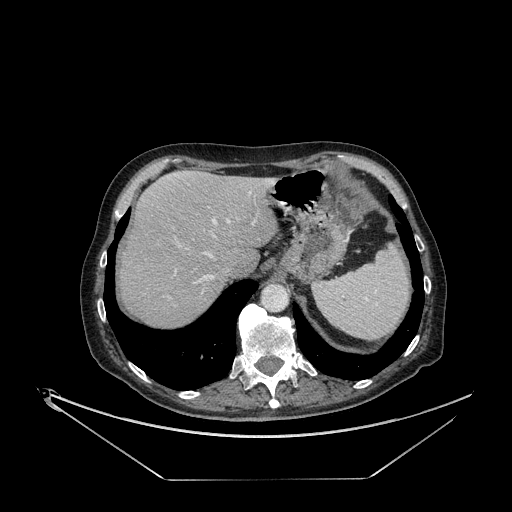

Liver, 512x512 px, CT image
liver:
  - box(120, 170, 276, 328)